Image width 428 mm. CT. Abdomen.
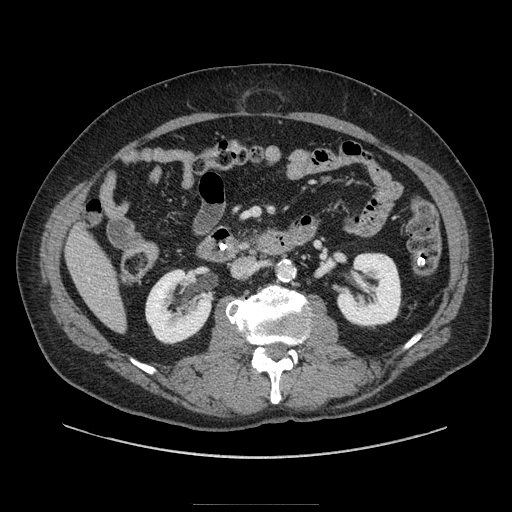
The pancreas lies within box=[237, 232, 254, 251].